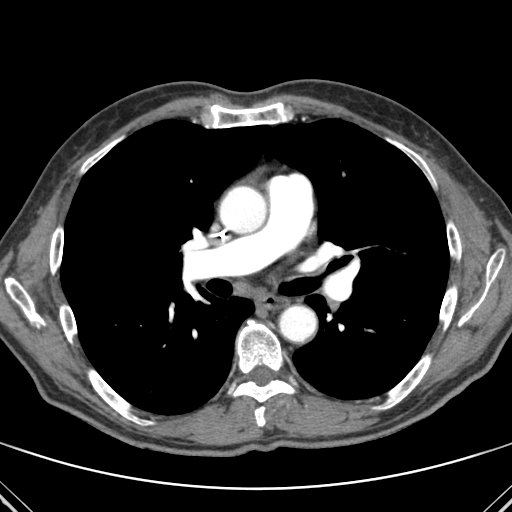
CT
lung: {"x1": 61, "y1": 119, "x2": 449, "y2": 414} | [15/16] bone: {"x1": 440, "y1": 286, "x2": 456, "y2": 329}, {"x1": 88, "y1": 370, "x2": 152, "y2": 425}, {"x1": 81, "y1": 138, "x2": 120, "y2": 172}, {"x1": 60, "y1": 305, "x2": 76, "y2": 342}, {"x1": 458, "y1": 254, "x2": 503, "y2": 325}, {"x1": 228, "y1": 379, "x2": 295, "y2": 425}, {"x1": 377, "y1": 355, "x2": 430, "y2": 408}, {"x1": 188, "y1": 266, "x2": 202, "y2": 277}, {"x1": 237, "y1": 320, "x2": 283, "y2": 375}, {"x1": 207, "y1": 102, "x2": 287, "y2": 127}, {"x1": 447, "y1": 222, "x2": 461, "y2": 259}, {"x1": 389, "y1": 139, "x2": 433, "y2": 179}, {"x1": 50, "y1": 227, "x2": 63, "y2": 274}, {"x1": 185, "y1": 281, "x2": 199, "y2": 299}, {"x1": 5, "y1": 278, "x2": 45, "y2": 326}